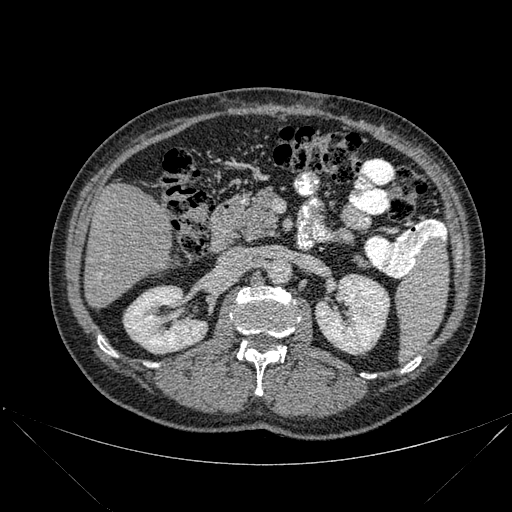
CT image, Abdomen
Segmented structures:
- kidney: rect(315, 275, 389, 353); rect(124, 286, 207, 353)
- liver: rect(84, 183, 171, 307)
- bone: rect(401, 356, 421, 372); rect(98, 335, 116, 356); rect(230, 286, 300, 336); rect(237, 341, 286, 395); rect(361, 373, 375, 378)